CT scan slice 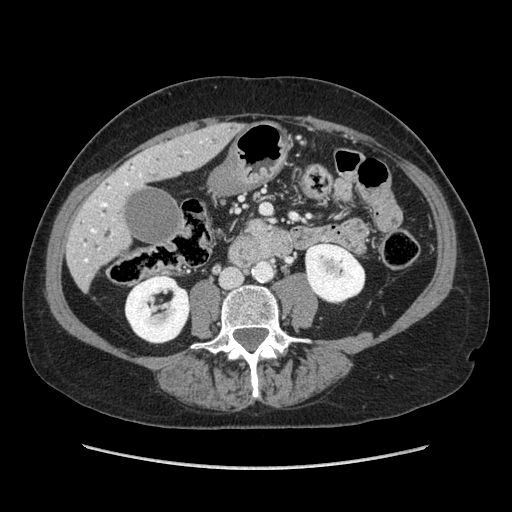

<segmentation>
  <pancreas>(244,217,271,242)</pancreas>
</segmentation>